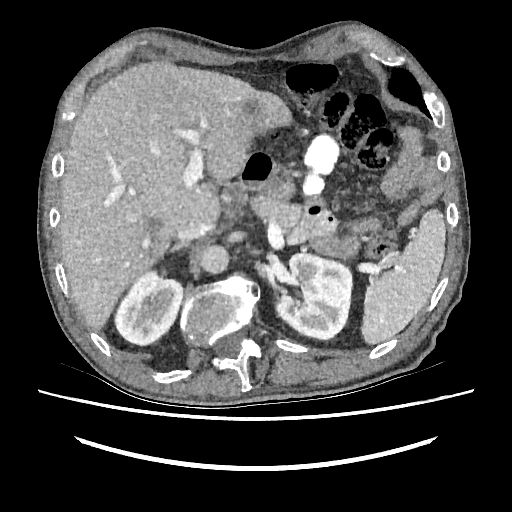
Computed tomography
* kidney: box=[273, 253, 351, 339]; box=[115, 272, 182, 344]
* focal liver lesion: box=[246, 101, 255, 113]; box=[145, 218, 164, 241]; box=[248, 121, 264, 138]
* liver: box=[60, 62, 291, 328]